Slice 96 of 155
FLAIR MR.
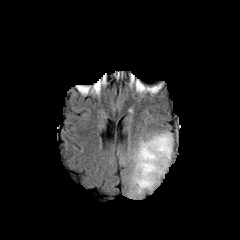
T1-weighted MR.
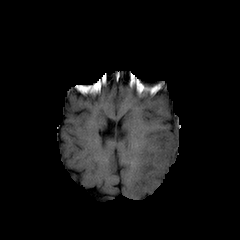
Post-contrast T1-weighted MRI.
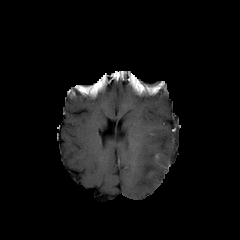
T2-weighted MR.
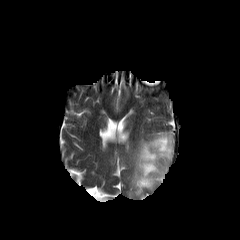
- edema: box(129, 130, 173, 196)